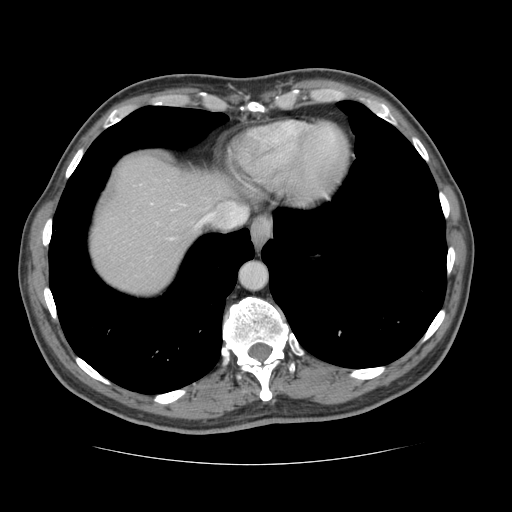 Abdomen; Computed tomography; 512x512 px

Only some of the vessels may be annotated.
hepatic_vessel:
  - x1=169 y1=238 x2=173 y2=238